CT scan slice
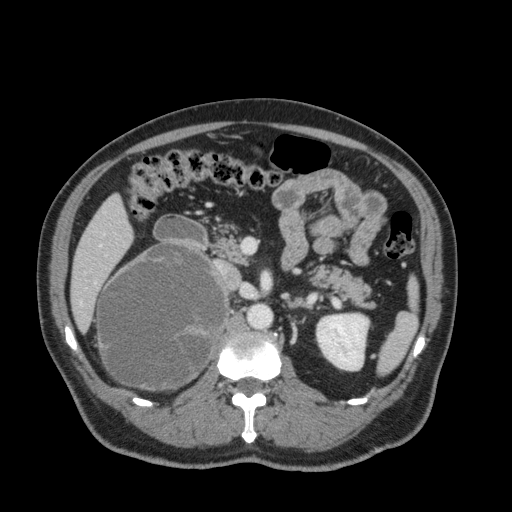

Annotated regions:
* liver: bbox(72, 195, 131, 330)
* kidney: bbox(317, 314, 368, 370)